CT slice. Slice index 14.

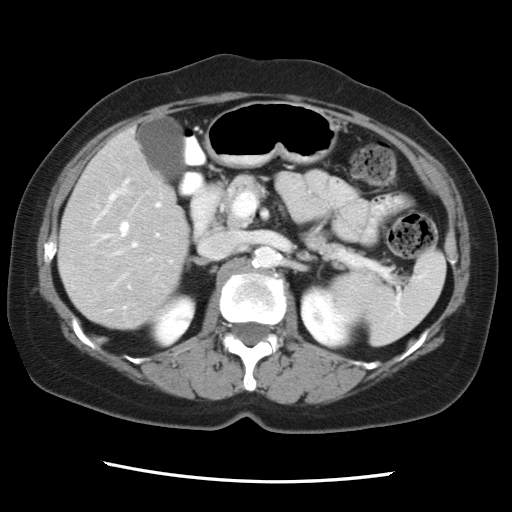
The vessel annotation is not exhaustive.
{"hepatic_vessel": ["<box>93,180,129,225</box>", "<box>120,222,128,235</box>", "<box>241,215,248,218</box>", "<box>91,233,107,245</box>", "<box>157,236,159,237</box>", "<box>137,243,138,245</box>", "<box>109,234,117,240</box>", "<box>109,248,125,256</box>"]}